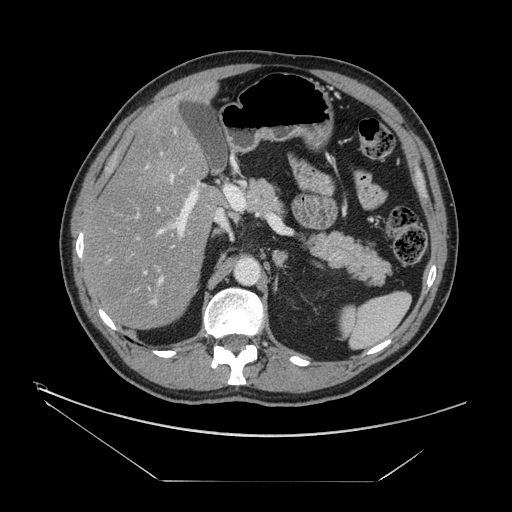

CT image, 512x512 px, Liver
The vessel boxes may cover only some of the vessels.
<segmentation>
  <hepatic_vessel>[159,279,161,282], [159,230,162,232], [175,190,197,234], [170,175,173,180], [197,183,198,185]</hepatic_vessel>
</segmentation>